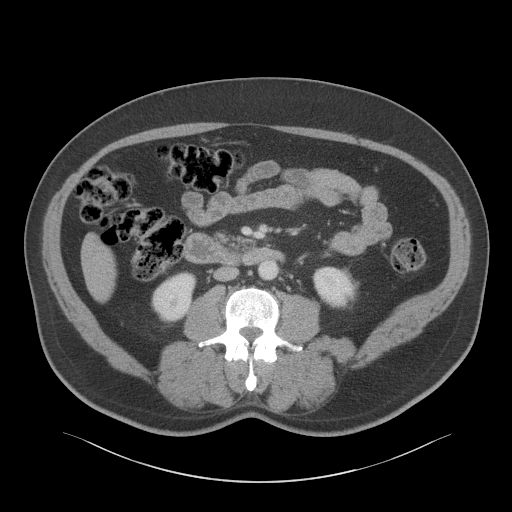 CT image; 512x512 px; Abdomen

{
  "kidney": [
    "x1=153, y1=273, x2=194, y2=320",
    "x1=314, y1=267, x2=353, y2=305"
  ],
  "liver": [
    "x1=84, y1=239, x2=115, y2=298"
  ]
}